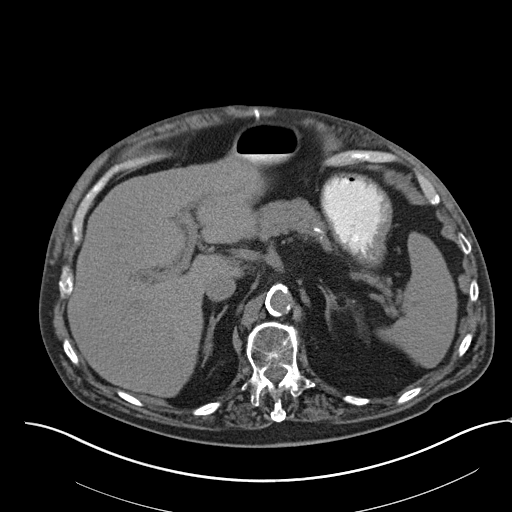
Abdomen | CT
Spleen at box=[380, 235, 456, 366].